Liver. CT scan slice.

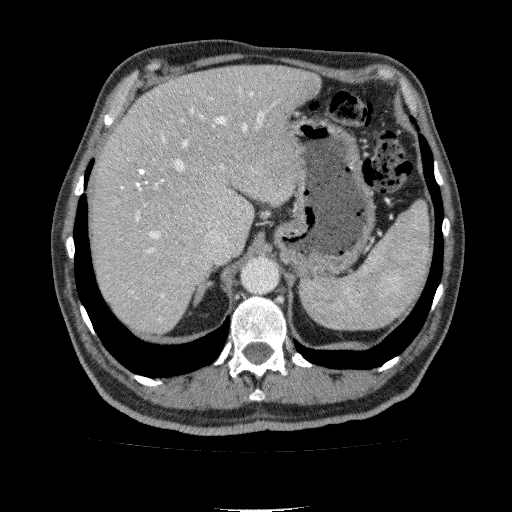

The hepatic lesion is at [266,158,293,185]. The liver is at [91,66,321,336].